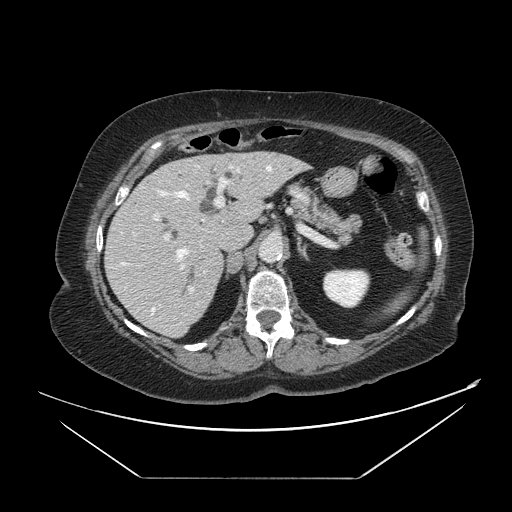 Computed tomography
The pancreas lies within x1=295 y1=187 x2=360 y2=243.